Liver | CT slice
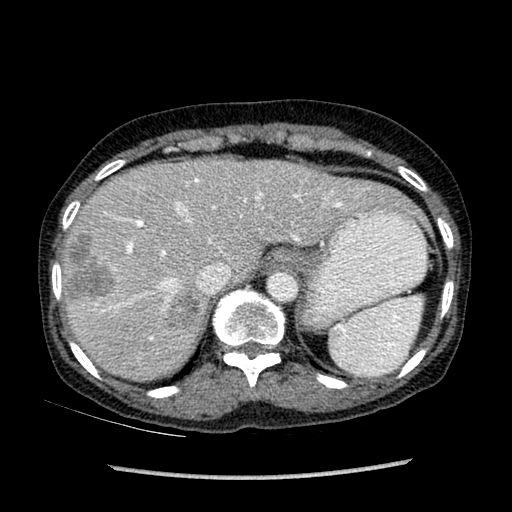 Liver: (64, 159, 431, 379).
Focal liver lesion: (165, 293, 200, 330), (60, 232, 114, 302).